Field of view 240 mm wide, 1.00 mm slice spacing; Head
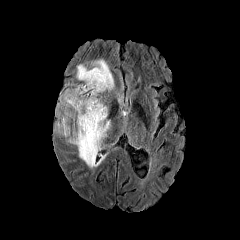
FLAIR MR.
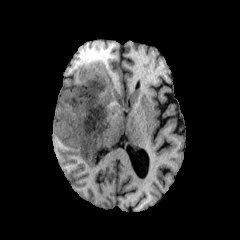
T1-weighted MR image.
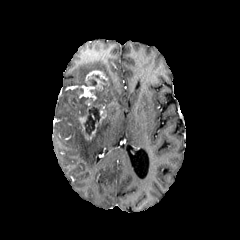
Same slice, post-contrast T1-weighted magnetic resonance.
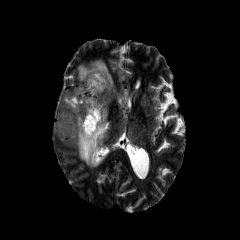
Same slice, T2-weighted MR.
{
  "non-enhancing_tumor_core": [
    {"x1": 72, "y1": 124, "x2": 85, "y2": 138},
    {"x1": 65, "y1": 75, "x2": 107, "y2": 136}
  ],
  "enhancing_tumor": [
    {"x1": 89, "y1": 71, "x2": 107, "y2": 83},
    {"x1": 79, "y1": 79, "x2": 103, "y2": 105},
    {"x1": 78, "y1": 107, "x2": 106, "y2": 140}
  ],
  "edema": [
    {"x1": 76, "y1": 60, "x2": 114, "y2": 91},
    {"x1": 55, "y1": 120, "x2": 110, "y2": 167},
    {"x1": 55, "y1": 88, "x2": 77, "y2": 124}
  ]
}